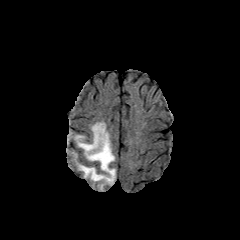
FLAIR MR image.
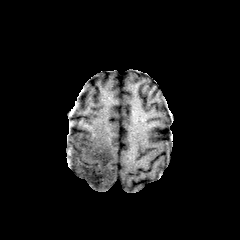
T1-weighted magnetic resonance.
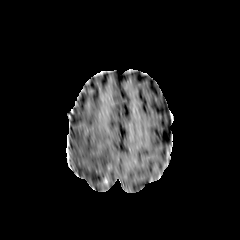
Same slice, post-contrast T1-weighted MR.
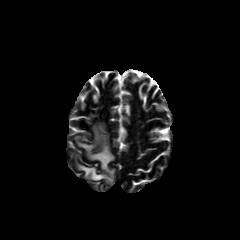
T2-weighted MRI.
The edema lies within 74, 123, 115, 190.